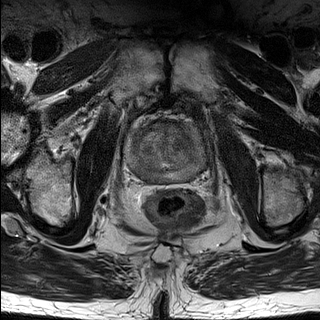
T2-weighted MR.
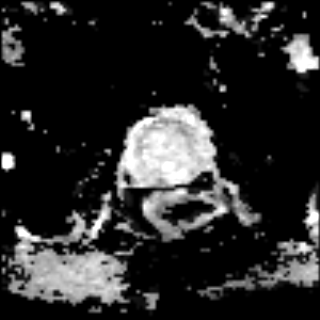
ADC MR.
Prostate. Image size 320x320.
prostate_peripheral_zone:
  - rect(127, 126, 205, 182)
prostate_transition_zone:
  - rect(131, 124, 193, 171)